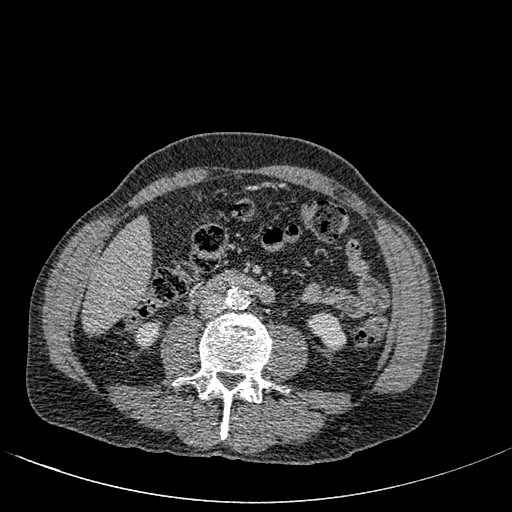 Image size 512x512. CT image. • liver: (x1=83, y1=217, x2=150, y2=332)
• kidney: (x1=136, y1=327, x2=157, y2=346), (x1=308, y1=313, x2=345, y2=349)